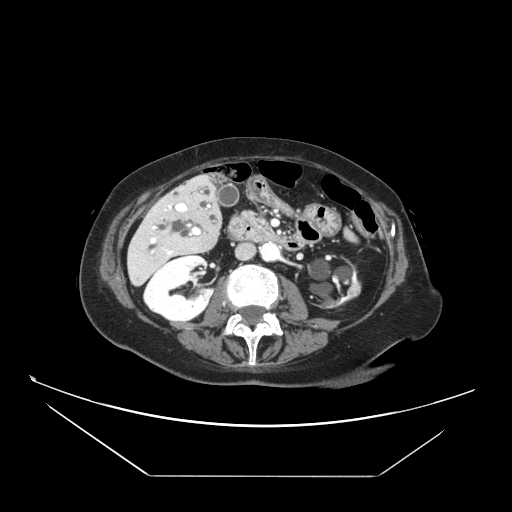 CT
The pancreas appears at x1=245 y1=212 x2=277 y2=239.